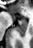

MRI
Segmented structures:
• anterior hippocampus: box=[11, 15, 15, 20]; box=[18, 20, 25, 21]
• posterior hippocampus: box=[16, 22, 26, 36]